MR image; Hippocampus; Slice 21 of 28

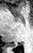
The posterior hippocampus is bounded by l=8, t=42, r=16, b=46.